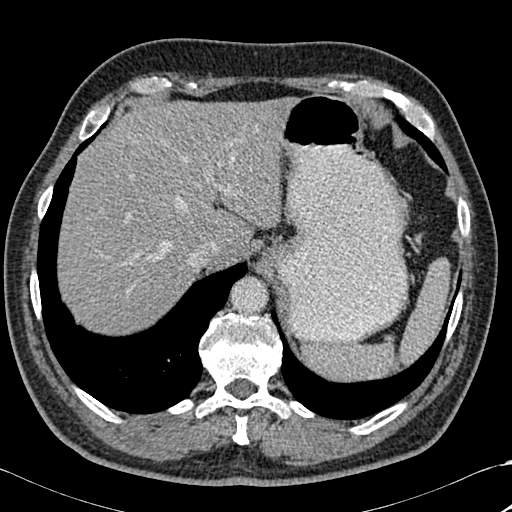 Computed tomography
2 liver regions are bounded by 59,98,291,333; 209,249,232,265. The hepatic lesion is at 120,144,129,154. 3 lung regions appear at 37,122,247,413; 271,273,460,419; 395,115,447,172. 13 bone regions appear at 76,389,119,422; 233,416,247,444; 169,400,192,413; 38,187,52,217; 351,404,405,434; 447,294,462,337; 196,313,312,417; 466,204,469,234; 458,199,464,234; 143,79,170,91; 80,110,107,139; 30,273,40,316; 343,83,433,137.